Liver, 512x512, Slice index 84, CT scan slice 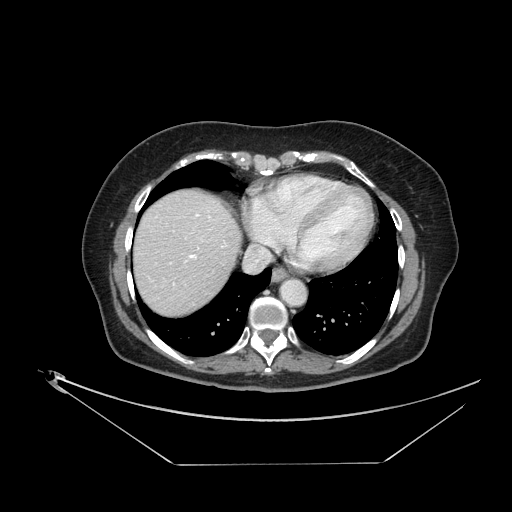 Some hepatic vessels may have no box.
Hepatic vessel at 208,216,210,218; 221,245,225,246; 245,246,269,270; 188,254,196,258; 195,213,199,216.